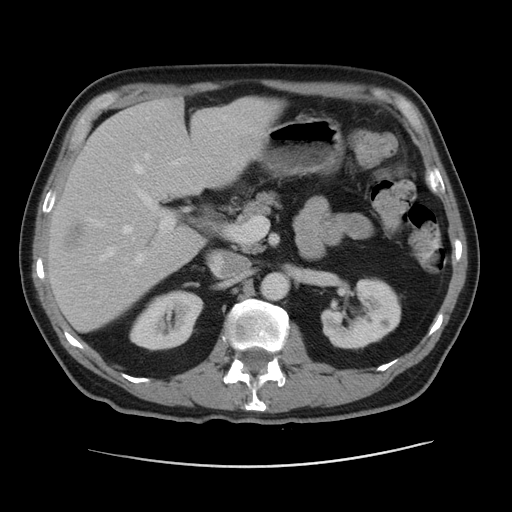 CT image | Abdomen
<segmentation>
  <liver>box=[48, 100, 278, 329]</liver>
  <focal_liver_lesion>box=[65, 225, 83, 246]</focal_liver_lesion>
  <kidney>box=[131, 288, 201, 348]; box=[321, 279, 400, 348]</kidney>
</segmentation>